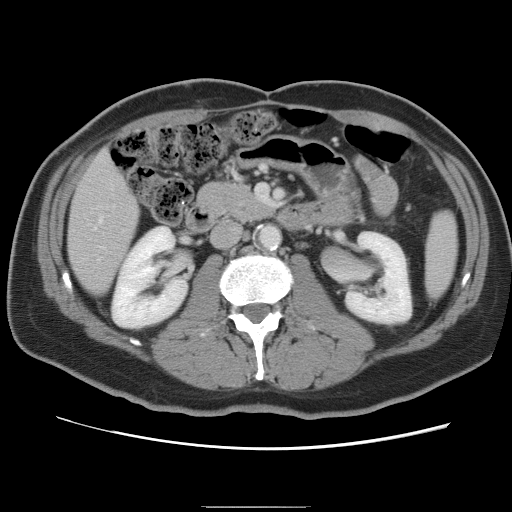
Image size 512x512 | Abdomen | Computed tomography
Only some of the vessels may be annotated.
Segmented structures:
- hepatic vessel: rect(98, 216, 101, 222); rect(97, 257, 100, 259); rect(93, 226, 96, 229)